Abdomen | Computed tomography 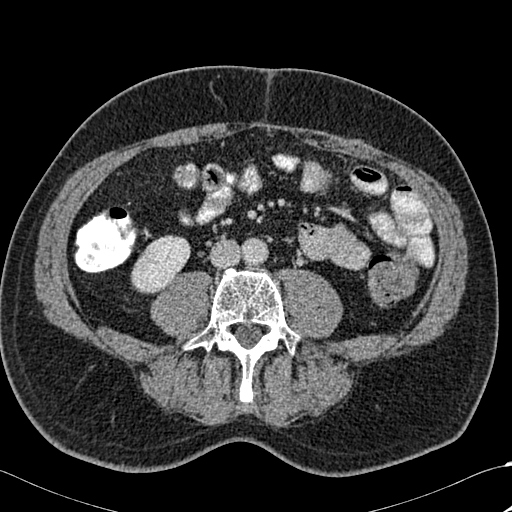 Kidney — x1=132 y1=236 x2=189 y2=291.
Bone — x1=185 y1=268 x2=300 y2=402.